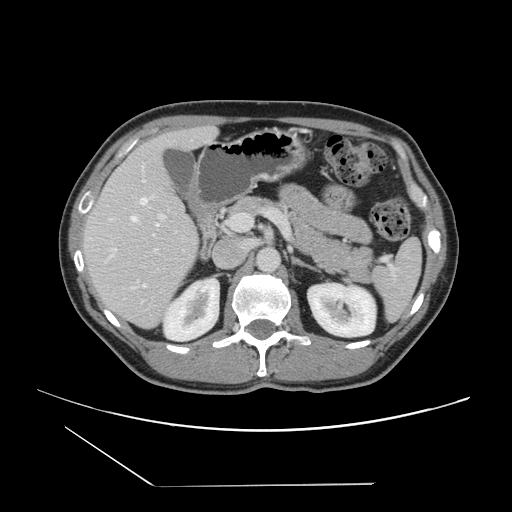
CT scan slice. Abdomen.
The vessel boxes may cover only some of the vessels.
8 hepatic vessel regions are located at {"x1": 137, "y1": 218, "x2": 137, "y2": 221}, {"x1": 108, "y1": 220, "x2": 111, "y2": 220}, {"x1": 111, "y1": 248, "x2": 115, "y2": 248}, {"x1": 104, "y1": 260, "x2": 105, "y2": 262}, {"x1": 146, "y1": 197, "x2": 150, "y2": 200}, {"x1": 142, "y1": 167, "x2": 143, "y2": 169}, {"x1": 110, "y1": 251, "x2": 111, "y2": 255}, {"x1": 131, "y1": 287, "x2": 135, "y2": 288}.